Slice 66 of 155
FLAIR MRI.
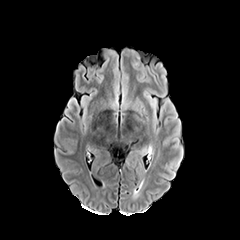
T1-weighted magnetic resonance.
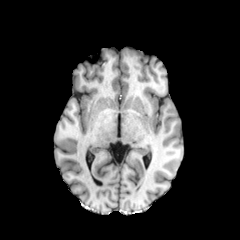
Post-contrast T1-weighted magnetic resonance.
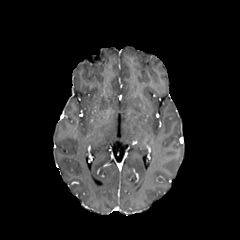
T2-weighted magnetic resonance.
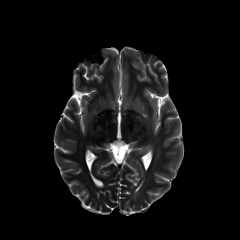
3 edema regions appear at x1=145, y1=95, x2=157, y2=132; x1=136, y1=147, x2=147, y2=155; x1=120, y1=84, x2=142, y2=126.